CT | Image size 512x512
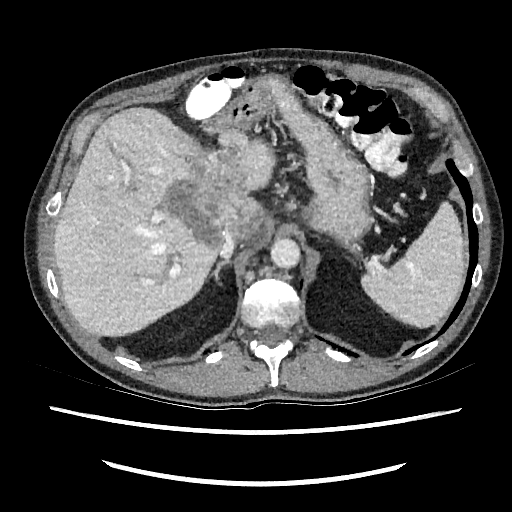 2 liver regions are bounded by left=53, top=108, right=273, bottom=335; left=232, top=201, right=265, bottom=241. The liver lesion is located at left=162, top=146, right=263, bottom=246.